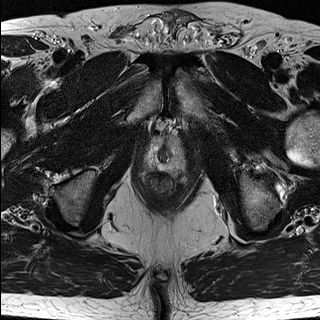
T2-weighted MR image.
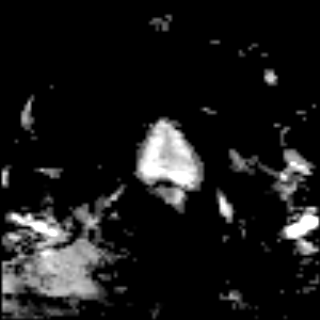
ADC MRI.
320x320 px, Prostate
Prostate peripheral zone at 142,138,186,173.
Prostate transition zone at 156,138,170,161.